FLAIR magnetic resonance.
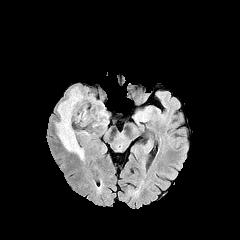
T1-weighted MR image.
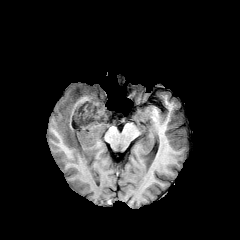
Post-contrast T1-weighted MR image.
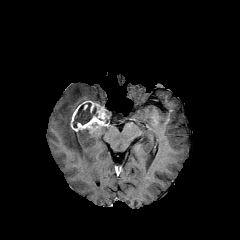
T2-weighted MR.
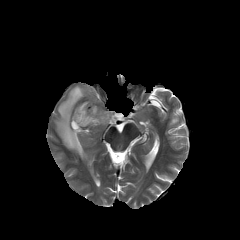
{"edema": ["bbox=[56, 86, 85, 161]", "bbox=[87, 95, 101, 103]"], "enhancing_tumor": ["bbox=[71, 101, 108, 133]"], "non-enhancing_tumor_core": ["bbox=[73, 102, 97, 127]"]}